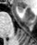
Hippocampus; Magnetic resonance
Annotated regions:
* anterior hippocampus: l=17, t=7, r=22, b=12